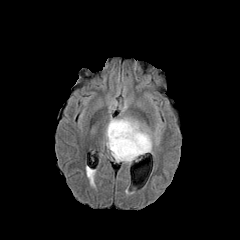
FLAIR MR image.
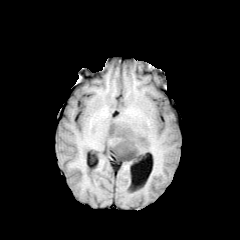
T1-weighted MRI.
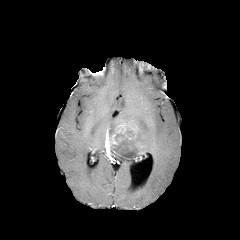
Post-contrast T1-weighted MR image of the same slice.
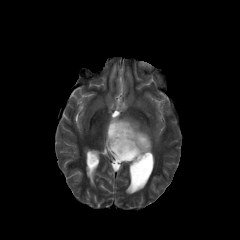
T2-weighted magnetic resonance of the same slice.
Brain, Image size 240x240
2 non-enhancing tumor core regions appear at 109 122 114 135, 111 128 147 159. 2 edema regions appear at 104 98 157 154, 114 156 141 165. 2 enhancing tumor regions appear at 135 141 147 154, 105 119 140 152.